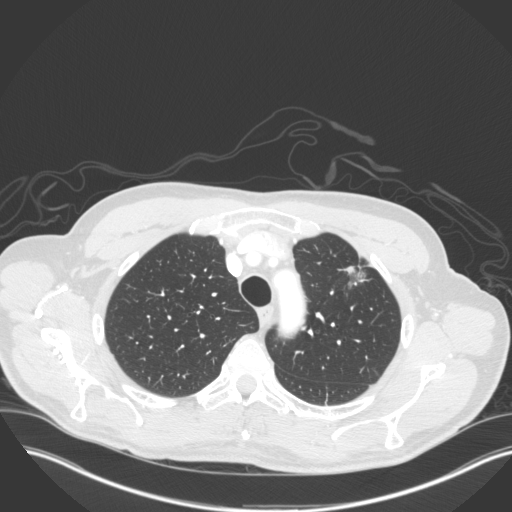

CT
Lung tumor: bounding box l=342, t=265, r=373, b=289.